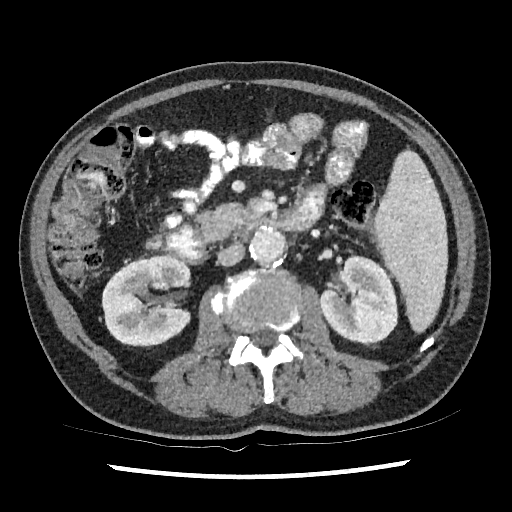

CT slice
Kidney at 320, 256, 396, 342; 102, 255, 189, 345.